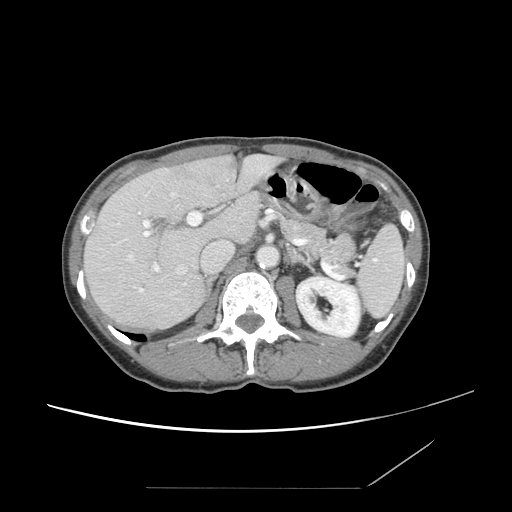 CT image. Image size 512x512. Abdomen.

Pancreas = (left=266, top=209, right=357, bottom=277).